Field of view 362x362 mm; CT; Slice 42 of 98; 512x512 px

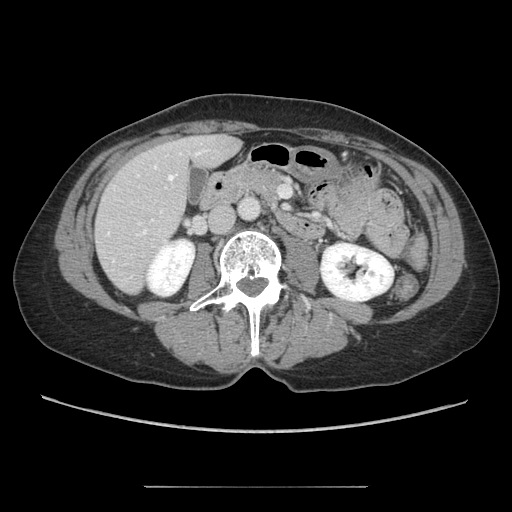 pancreas:
  - (220,164,283,213)